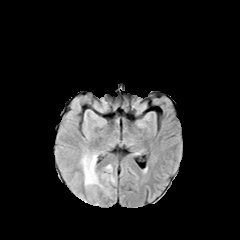
FLAIR MRI.
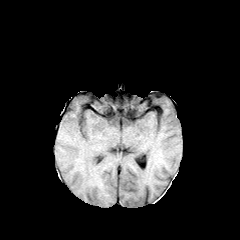
T1-weighted MRI.
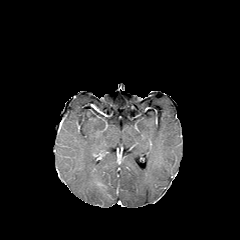
Same slice, post-contrast T1-weighted magnetic resonance.
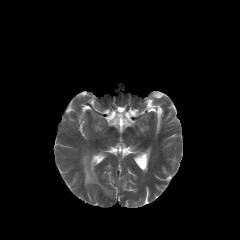
T2-weighted MR image.
The edema is located at (x1=82, y1=154, x2=97, y2=185).